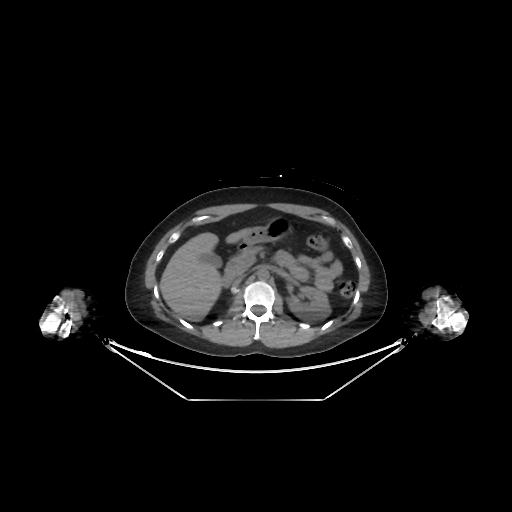
CT scan slice. 2 liver regions are bounded by bbox(226, 227, 270, 244); bbox(158, 233, 223, 321). The kidney is at bbox(285, 285, 330, 322).